Brain
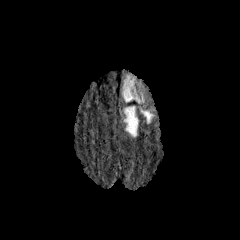
FLAIR MR image.
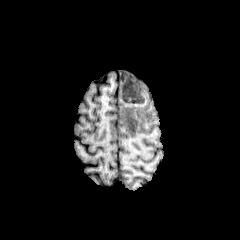
T1-weighted magnetic resonance of the same slice.
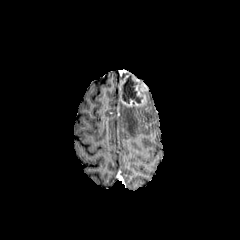
Same slice, post-contrast T1-weighted magnetic resonance.
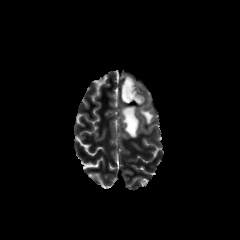
Same slice, T2-weighted MRI.
<segmentation>
  <edema>[140,107,155,124], [122,107,138,137]</edema>
  <enhancing_tumor>[120,73,147,107]</enhancing_tumor>
  <non-enhancing_tumor_core>[121,74,143,103]</non-enhancing_tumor_core>
</segmentation>